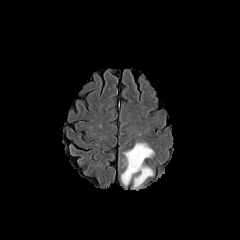
FLAIR magnetic resonance.
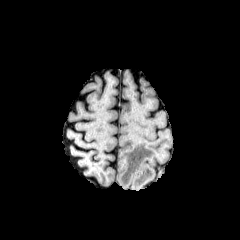
T1-weighted magnetic resonance.
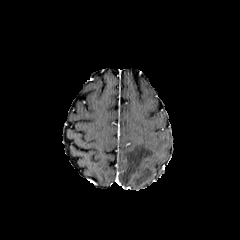
Same slice, post-contrast T1-weighted magnetic resonance.
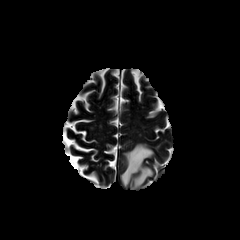
Same slice, T2-weighted MRI.
edema: [120,143,153,189]